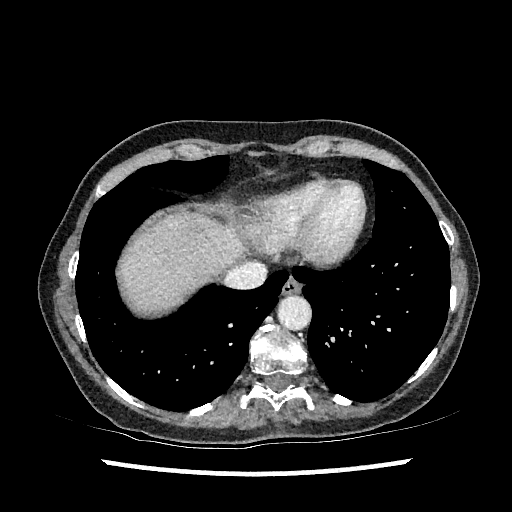

CT slice | 512x512

<segmentation>
  <focal_liver_lesion>187,225,206,238</focal_liver_lesion>
  <liver>120,214,244,312</liver>
</segmentation>